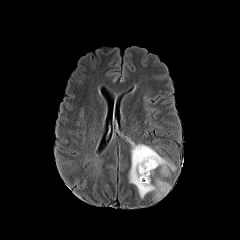
FLAIR MR image.
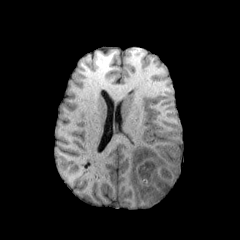
T1-weighted magnetic resonance.
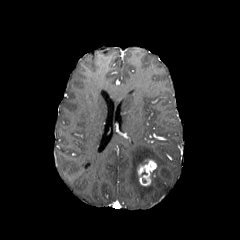
Post-contrast T1-weighted MRI of the same slice.
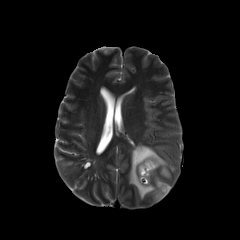
Same slice, T2-weighted MRI.
Image size 240x240.
The edema is at <box>128,143,175,200</box>. The enhancing tumor lies within <box>137,158,157,186</box>.